CT | Field of view 400 mm wide, 0.70 mm slice spacing | 512x512 | Slice 480/629
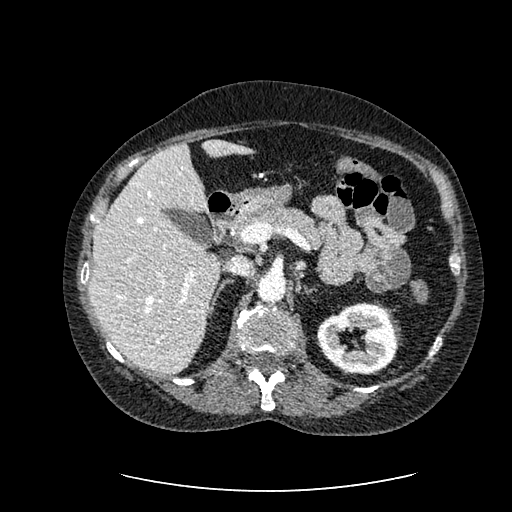

Liver at [92,144,218,374], [202,141,254,159].
Kidney at [318,304,396,373].